Brain; Field of view 240 mm wide, 1.00 mm slice spacing
FLAIR MRI.
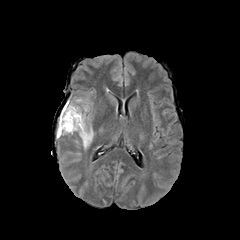
T1-weighted MR image.
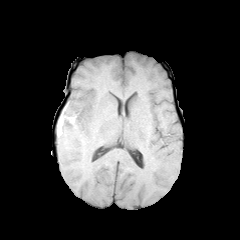
Post-contrast T1-weighted MRI.
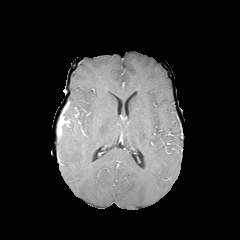
T2-weighted MRI.
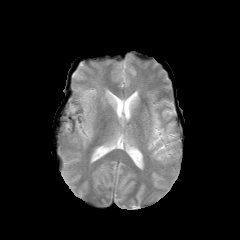
non-enhancing tumor core: bbox(58, 115, 63, 134) | edema: bbox(61, 95, 93, 148)